FLAIR MRI.
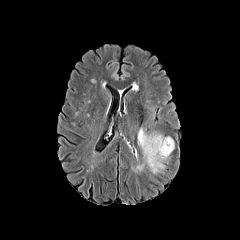
T1-weighted magnetic resonance.
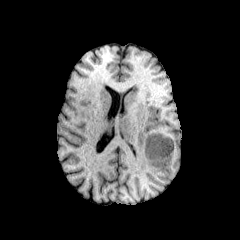
Post-contrast T1-weighted MRI.
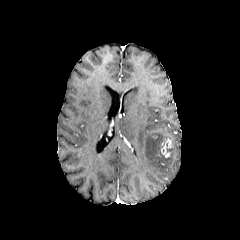
T2-weighted magnetic resonance.
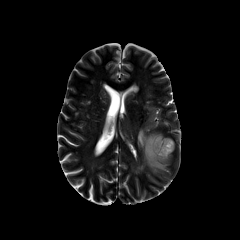
Head; 240x240
{"enhancing_tumor": ["l=161, t=139, r=171, b=157"], "edema": ["l=138, t=128, r=166, b=172"]}